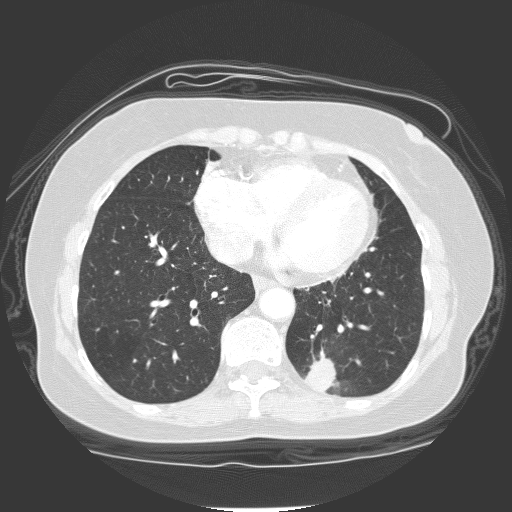 Thorax; Computed tomography

Lung tumor: left=307, top=358, right=339, bottom=390.